CT image. Field of view 487 mm wide, 2.50 mm slice spacing. 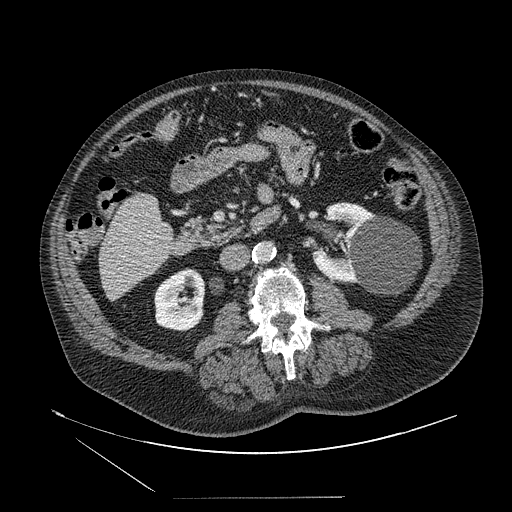
The pancreas is bounded by <box>183,215,235,247</box>.